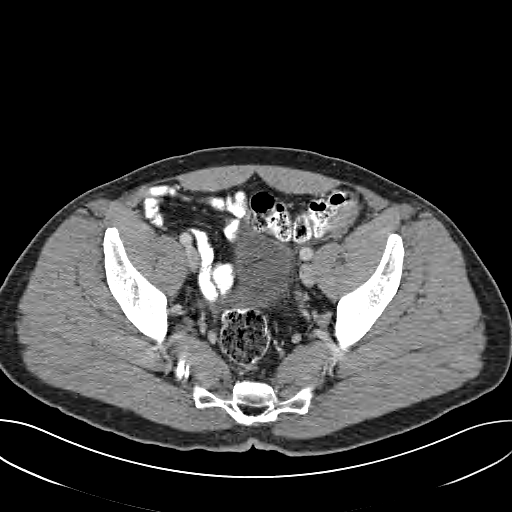 512x512 px; Computed tomography
colon tumor: [323, 203, 357, 237]